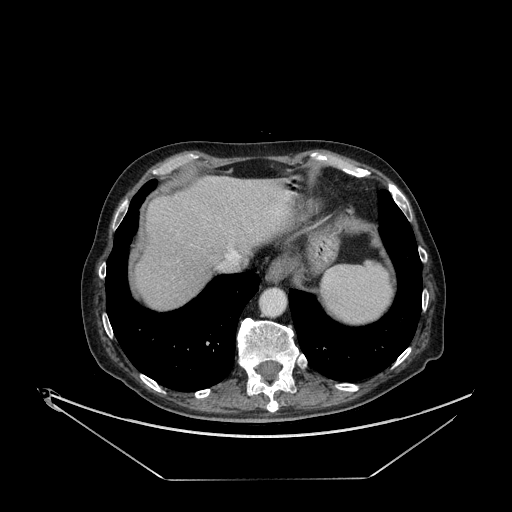

CT slice. Annotated regions:
- liver: l=136, t=177, r=292, b=309